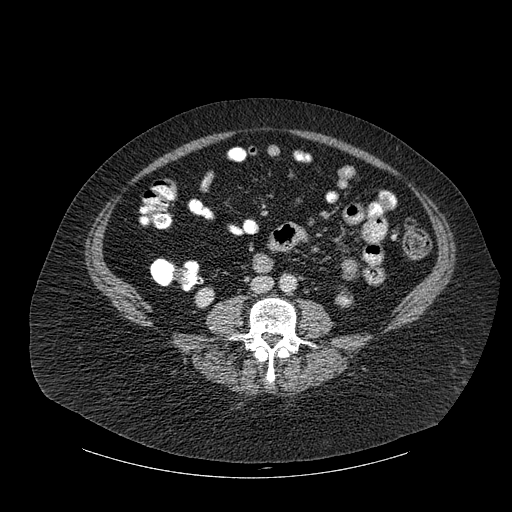 Abdomen, Computed tomography, Image size 512x512
Bone = [234, 298, 310, 382].
Kidney = [196, 288, 213, 306], [337, 296, 349, 305].